Head, 240x240 px
FLAIR magnetic resonance.
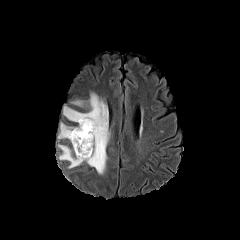
T1-weighted magnetic resonance.
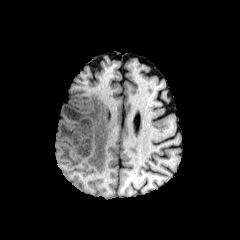
Post-contrast T1-weighted MR.
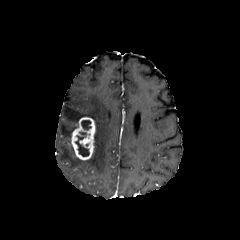
T2-weighted MR.
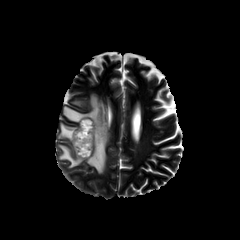
2 non-enhancing tumor core regions appear at l=75, t=132, r=89, b=156; l=81, t=120, r=91, b=130. The enhancing tumor is at l=68, t=117, r=96, b=160. 3 edema regions are bounded by l=58, t=122, r=75, b=139; l=63, t=93, r=110, b=175; l=58, t=144, r=83, b=168.